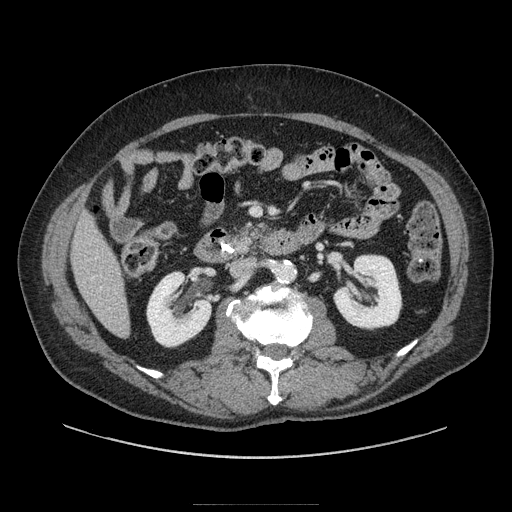 CT scan slice

Pancreas at (x1=234, y1=222, x2=266, y2=253).